512x512, Slice 80 of 125, CT scan slice 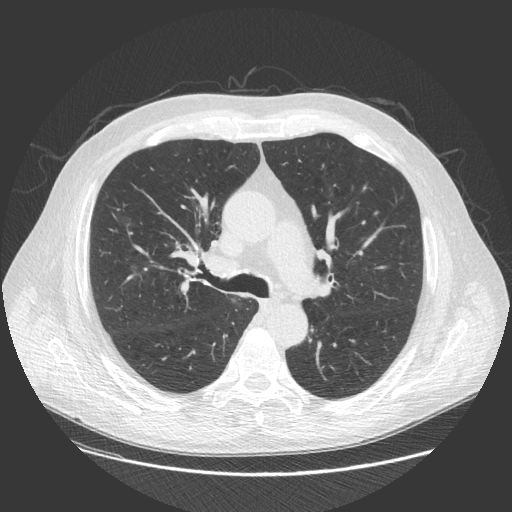

- lung tumor: x1=174, y1=241, x2=196, y2=254